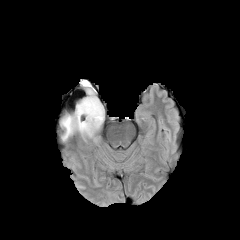
FLAIR magnetic resonance.
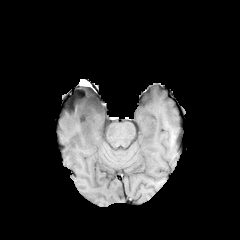
T1-weighted MR image.
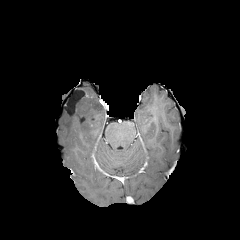
Post-contrast T1-weighted magnetic resonance of the same slice.
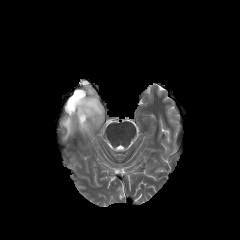
T2-weighted MR image.
Head
Segmented structures:
- edema: region(60, 97, 104, 141); region(80, 84, 94, 101)
- non-enhancing tumor core: region(76, 93, 96, 114)